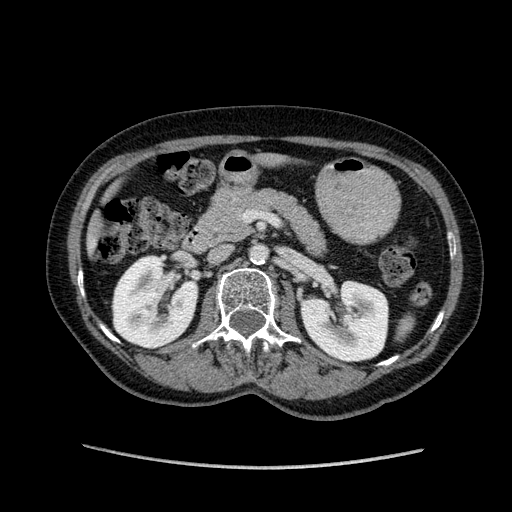
CT image, 512x512, Liver

liver: box=[86, 211, 102, 250]; box=[264, 156, 277, 163] | kidney: box=[302, 276, 387, 360]; box=[113, 256, 196, 347]